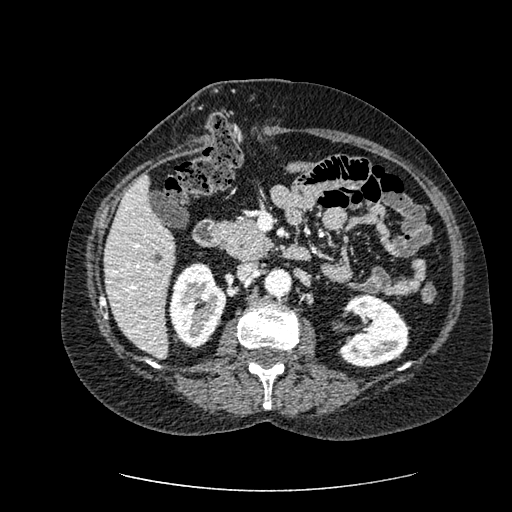
Computed tomography

hepatic lesion: (x1=153, y1=254, x2=161, y2=261) | kidney: (x1=170, y1=264, x2=225, y2=346), (x1=340, y1=295, x2=407, y2=366) | liver: (x1=104, y1=174, x2=174, y2=356)